512x512 px. Slice index 554. CT scan slice.
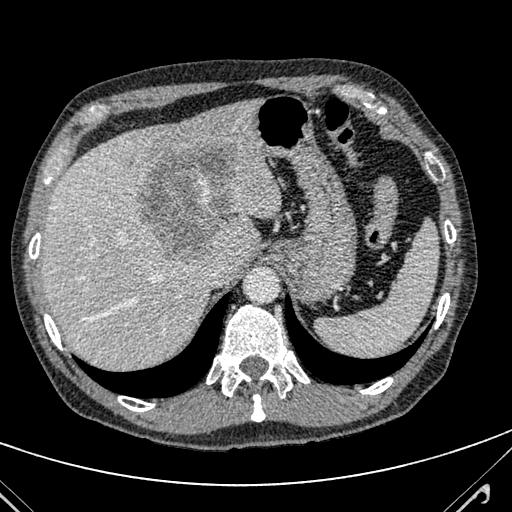 liver:
  - left=42, top=100, right=280, bottom=369
hepatic_lesion:
  - left=137, top=139, right=237, bottom=263